Abdomen | Slice index 36 | CT scan slice | 512x512 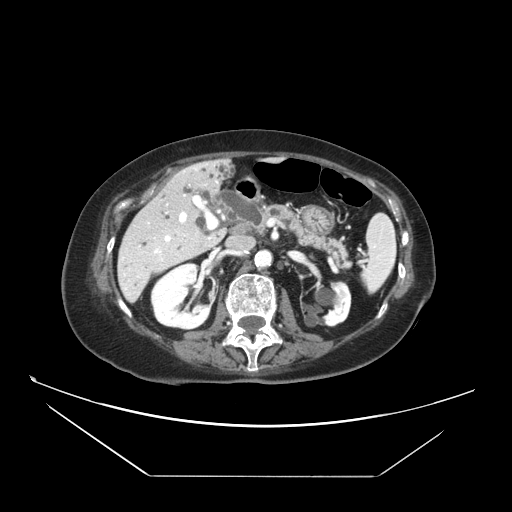

The pancreas lies within (x1=263, y1=205, x2=347, y2=265).